CT. 512x512. 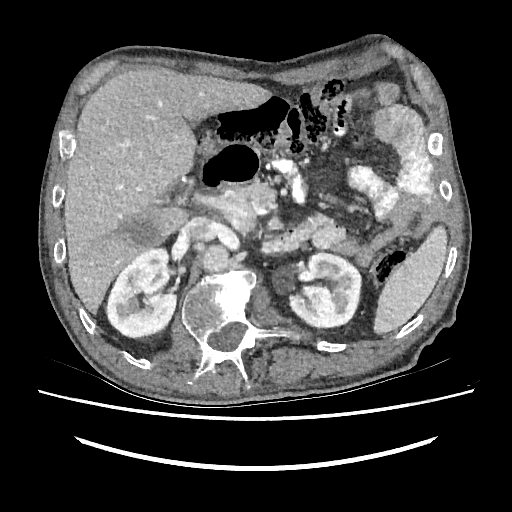
liver: bbox=[64, 69, 270, 314]; bbox=[198, 135, 216, 154] | kidney: bbox=[290, 253, 360, 326]; bbox=[107, 249, 175, 337] | focal liver lesion: bbox=[118, 214, 161, 249]